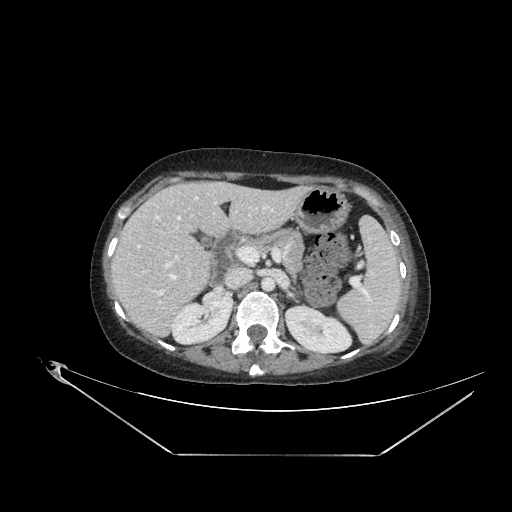 512x512, Computed tomography

2 kidney regions are located at box=[171, 296, 232, 343]; box=[286, 307, 350, 352]. The liver is bounded by box=[112, 183, 307, 337].